Image size 512x512; CT slice; Slice 247 of 410
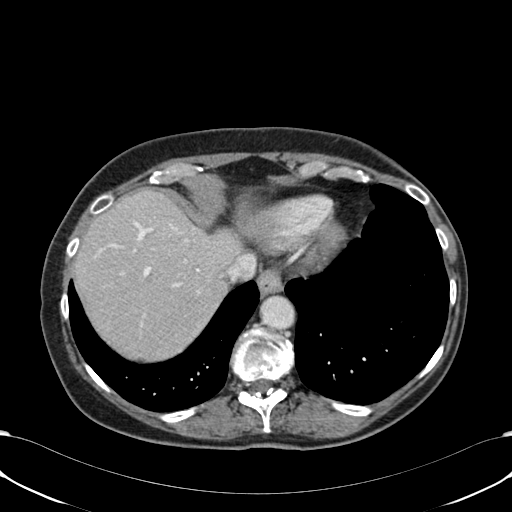
Segmented structures:
* liver: region(74, 191, 241, 358)